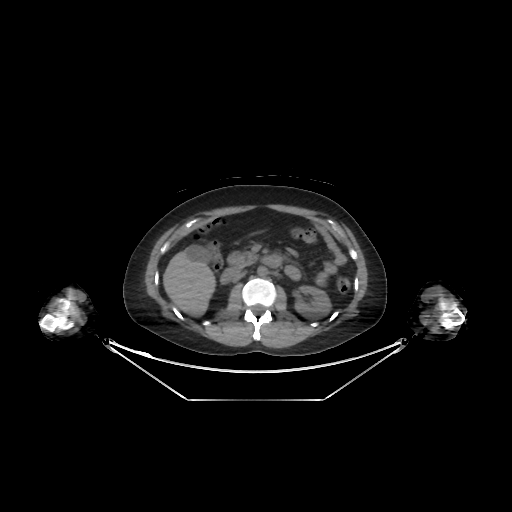
CT image

The liver is bounded by region(163, 246, 215, 316). The kidney lies within region(292, 285, 331, 320).